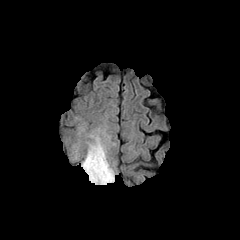
FLAIR MR.
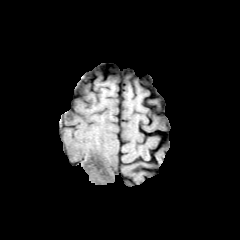
T1-weighted magnetic resonance.
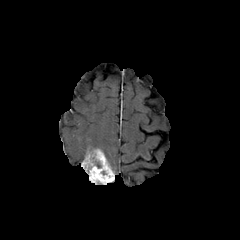
Same slice, post-contrast T1-weighted MR image.
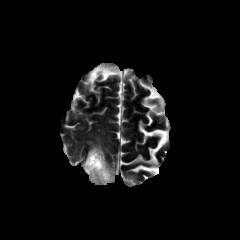
Same slice, T2-weighted MR.
{"edema": ["(x1=71, y1=125, x2=117, y2=173)"], "enhancing_tumor": ["(x1=82, y1=148, x2=114, y2=184)"]}